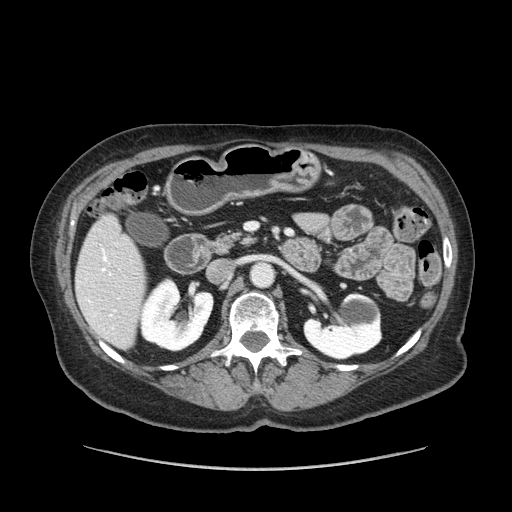 Computed tomography
Segmented structures:
• pancreas: bbox=[215, 232, 253, 253]